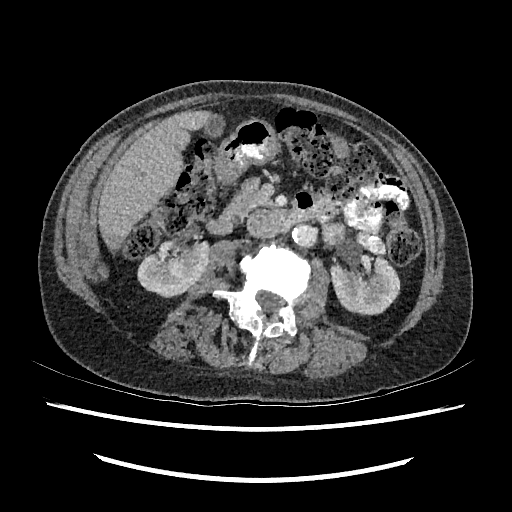 512x512 px | Computed tomography
kidney:
  - bbox=[331, 255, 399, 313]
  - bbox=[138, 243, 209, 296]
liver_lesion:
  - bbox=[142, 141, 152, 148]
  - bbox=[104, 234, 124, 244]
liver:
  - bbox=[100, 110, 208, 237]
  - bbox=[105, 240, 121, 249]